CT slice, 512x512 px, Slice 319/391, Image width 338 mm
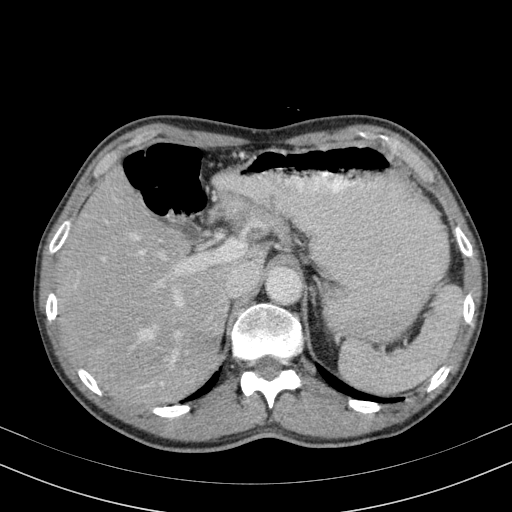

The liver is bounded by <box>57,167,267,404</box>.